FLAIR MR image.
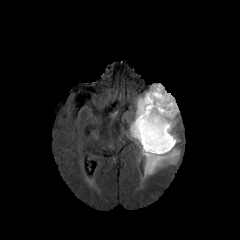
T1-weighted magnetic resonance.
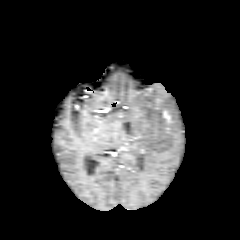
Post-contrast T1-weighted magnetic resonance.
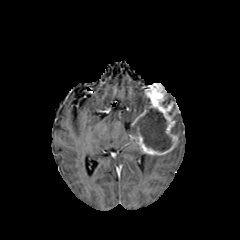
T2-weighted MR.
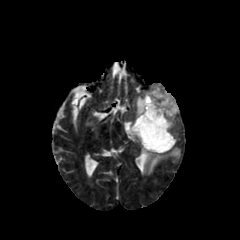
Brain
2 enhancing tumor regions appear at <bbox>131, 106, 147, 127</bbox>, <bbox>126, 83, 179, 155</bbox>. The non-enhancing tumor core lies within <bbox>127, 98, 172, 151</bbox>. 2 edema regions appear at <bbox>144, 148, 180, 177</bbox>, <bbox>134, 94, 144, 119</bbox>.